Slice index 84
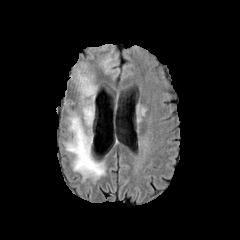
FLAIR MR.
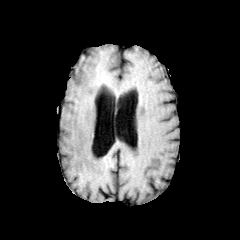
Same slice, T1-weighted MRI.
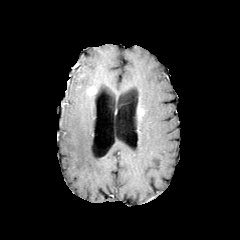
Post-contrast T1-weighted MRI of the same slice.
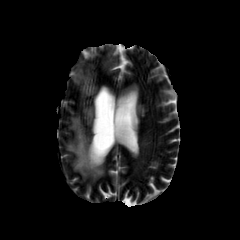
T2-weighted MRI.
• edema: [74,71,96,100], [65,102,105,180]